FLAIR MR.
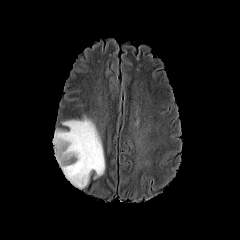
T1-weighted MRI.
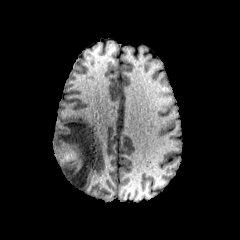
Post-contrast T1-weighted MRI.
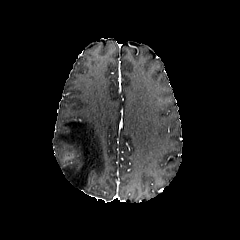
T2-weighted MR.
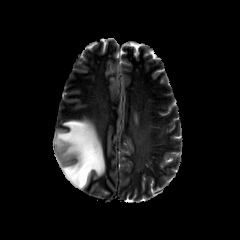
240x240 px; Brain
The non-enhancing tumor core is located at (57,149,79,168). The edema appears at (52,116,105,189). The enhancing tumor lies within (65,150,76,159).